Abdomen, Image width 370 mm, Computed tomography 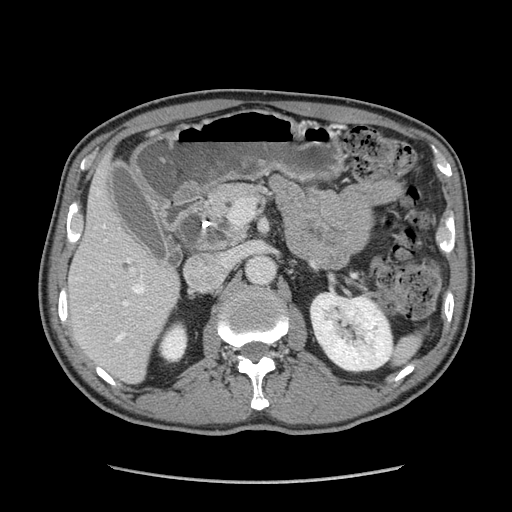
Pancreas: bounding box 170,181,271,254.
Pancreatic tumor: bounding box 181,213,228,247.